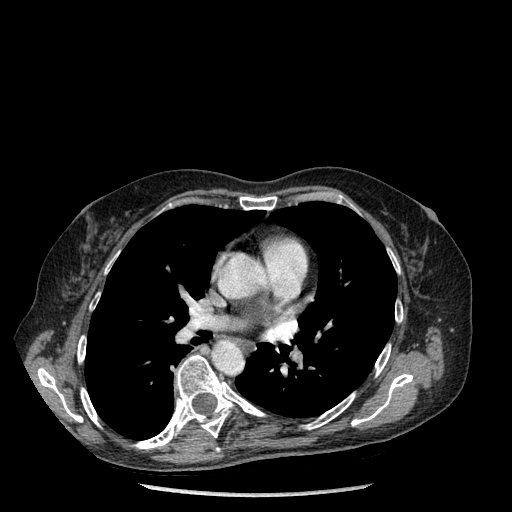

512x512 px; CT slice
<segmentation>
  <bone>bbox=[395, 300, 403, 322]; bbox=[80, 388, 100, 426]; bbox=[104, 252, 118, 273]; bbox=[89, 298, 98, 310]; bbox=[77, 335, 86, 362]; bbox=[387, 248, 400, 273]; bbox=[37, 367, 83, 422]; bbox=[239, 196, 276, 210]; bbox=[375, 344, 390, 376]; bbox=[133, 354, 264, 449]; bbox=[351, 373, 412, 426]; bbox=[302, 392, 355, 429]</bone>
  <lung>bbox=[235, 201, 396, 417]; bbox=[85, 205, 264, 439]</lung>
</segmentation>